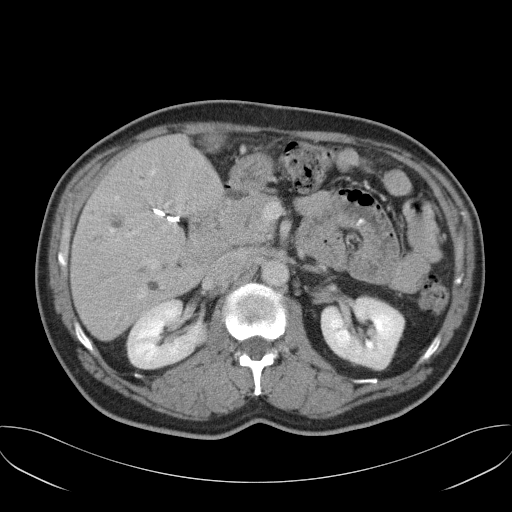
Liver. CT slice. 512x512.
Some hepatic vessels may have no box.
{
  "hepatic_vessel": [
    "146 260 158 267",
    "140 291 145 296"
  ]
}